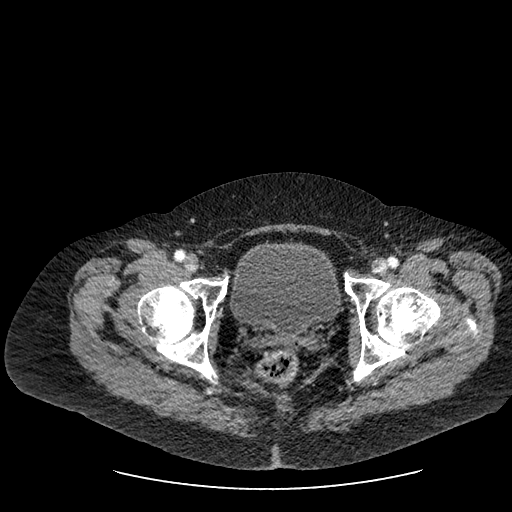 Lower abdomen | Computed tomography

The urinary bladder is bounded by 229, 242, 341, 337.